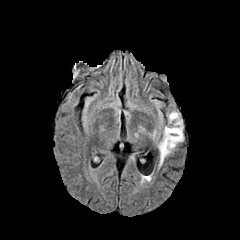
FLAIR MR image.
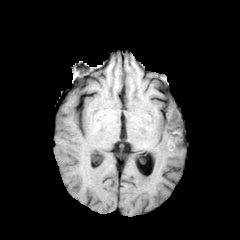
T1-weighted MR image of the same slice.
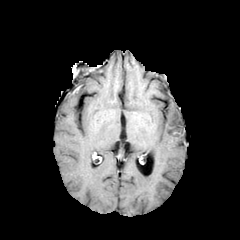
Post-contrast T1-weighted MR image of the same slice.
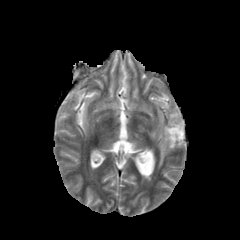
T2-weighted MR of the same slice.
Findings:
• edema: x1=158, y1=110, x2=183, y2=165